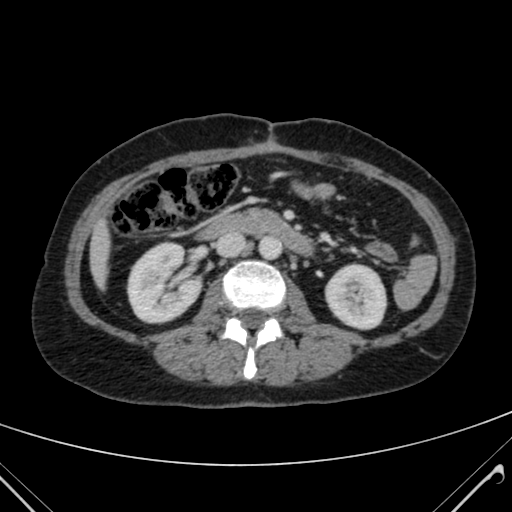

CT slice

2 kidney regions are located at 129,244,200,321; 327,266,385,327. The liver appears at 91,223,111,281.